FLAIR MR image.
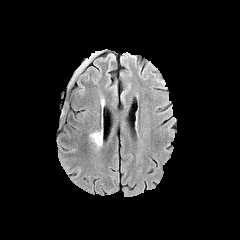
T1-weighted MR.
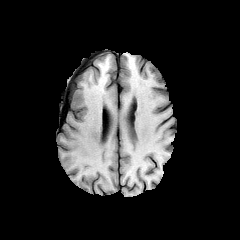
Post-contrast T1-weighted MR image.
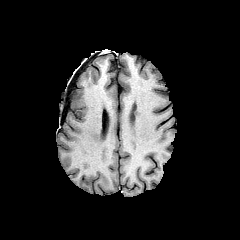
T2-weighted MR image.
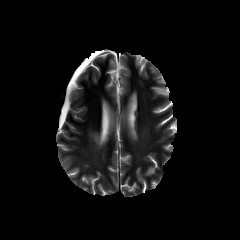
Brain; Image size 240x240
The edema appears at <box>89,130,102,148</box>.